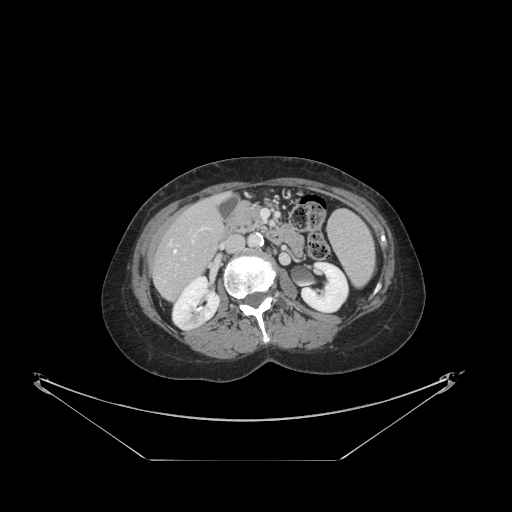
Abdomen, CT slice
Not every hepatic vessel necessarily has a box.
<segmentation>
  <hepatic_vessel>(x1=191, y1=239, x2=193, y2=242), (x1=173, y1=250, x2=176, y2=252), (x1=203, y1=226, x2=207, y2=228)</hepatic_vessel>
</segmentation>